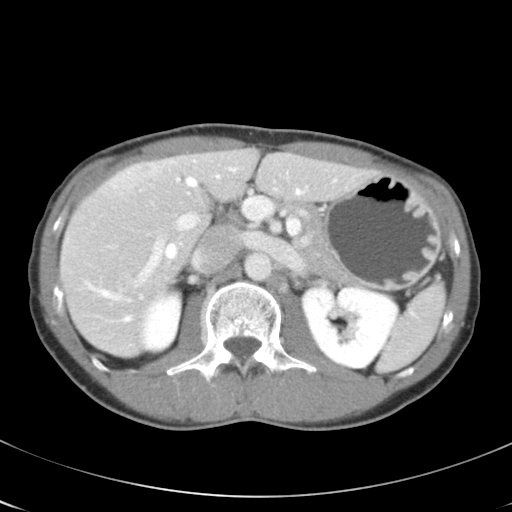 Computed tomography.
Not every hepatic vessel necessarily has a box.
Hepatic vessel at l=216, t=175, r=219, b=177; l=141, t=296, r=142, b=298; l=194, t=159, r=195, b=161; l=87, t=282, r=120, b=298; l=179, t=215, r=196, b=228; l=140, t=243, r=175, b=280; l=230, t=168, r=234, b=170; l=244, t=202, r=249, b=216; l=296, t=189, r=303, b=194; l=125, t=316, r=130, b=320; l=187, t=178, r=196, b=185; l=177, t=178, r=179, b=180.